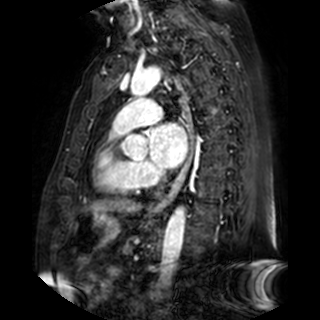
MR. Image size 320x320.
The left atrium is bounded by bbox(150, 123, 187, 167).